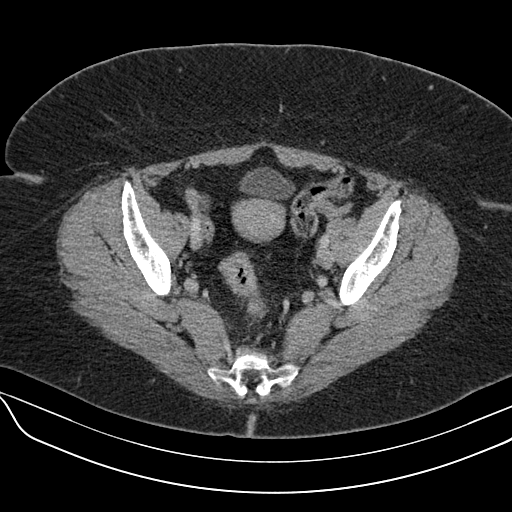
CT slice
Colon tumor at bbox(218, 253, 257, 295).